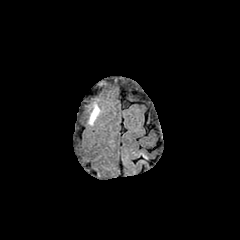
FLAIR MR image.
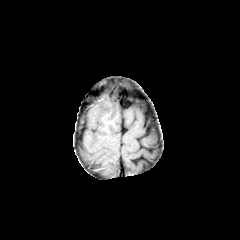
T1-weighted MR image.
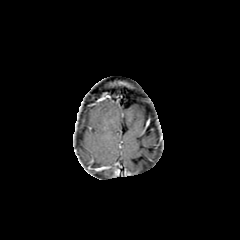
Post-contrast T1-weighted MR.
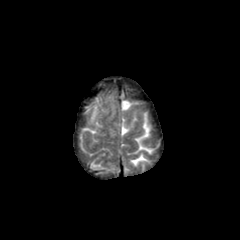
T2-weighted MRI.
Brain
Edema at {"x1": 91, "y1": 105, "x2": 99, "y2": 121}.